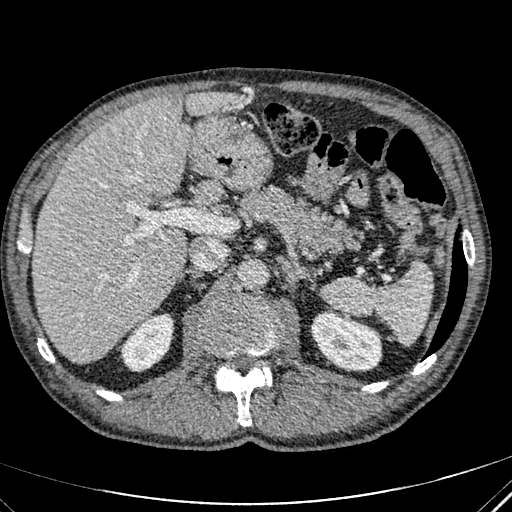 Liver. CT scan slice.
Liver: bounding box (left=196, top=182, right=221, bottom=202), (left=33, top=91, right=242, bottom=362).
Kidney: bounding box (left=122, top=315, right=172, bottom=370), (left=312, top=314, right=380, bottom=369).
Hepatic lesion: bounding box (left=157, top=95, right=179, bottom=108).